CT image. Image size 512x512. Slice 478 of 816. 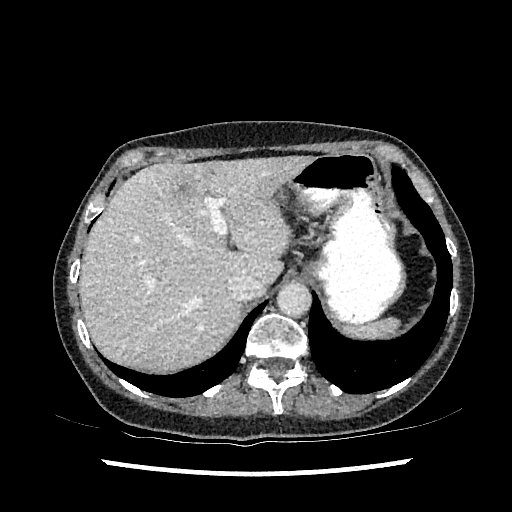 {"liver": ["x1=80 y1=157 x2=313 y2=370"], "focal_liver_lesion": ["x1=83 y1=300 x2=99 y2=313", "x1=172 y1=177 x2=196 y2=203"]}